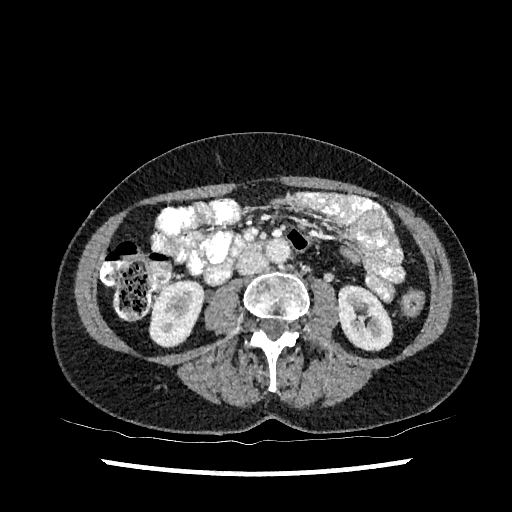 CT scan slice
2 kidney regions are bounded by 150:282:203:345, 339:286:391:349.